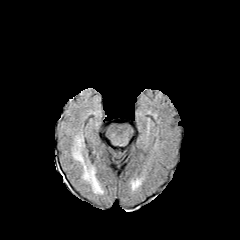
FLAIR MRI.
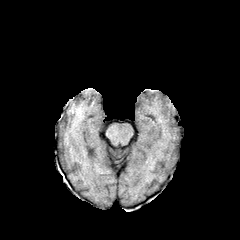
T1-weighted MR image.
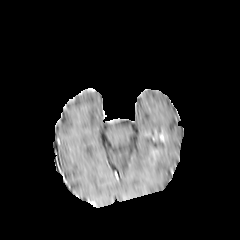
Post-contrast T1-weighted MR of the same slice.
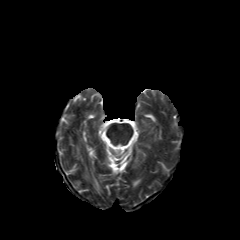
T2-weighted MR image.
Image size 240x240; Head
{
  "edema": [
    "<box>73,135,103,193</box>"
  ]
}